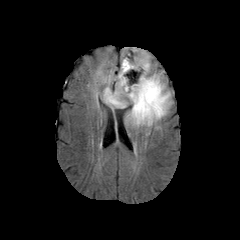
FLAIR magnetic resonance.
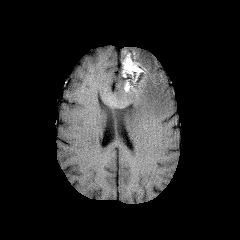
Same slice, T1-weighted MR image.
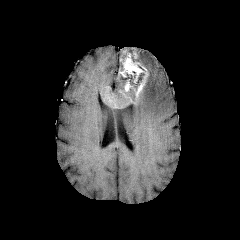
Post-contrast T1-weighted magnetic resonance.
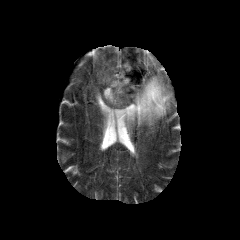
T2-weighted MR of the same slice.
240x240. Head.
2 edema regions are located at box=[124, 52, 173, 127]; box=[101, 72, 131, 107]. 2 enhancing tumor regions appear at box=[118, 58, 147, 97]; box=[106, 86, 114, 104]. 3 non-enhancing tumor core regions are located at box=[119, 86, 138, 112]; box=[118, 76, 127, 84]; box=[125, 69, 145, 90].